Abdomen, CT slice, Slice 115/144
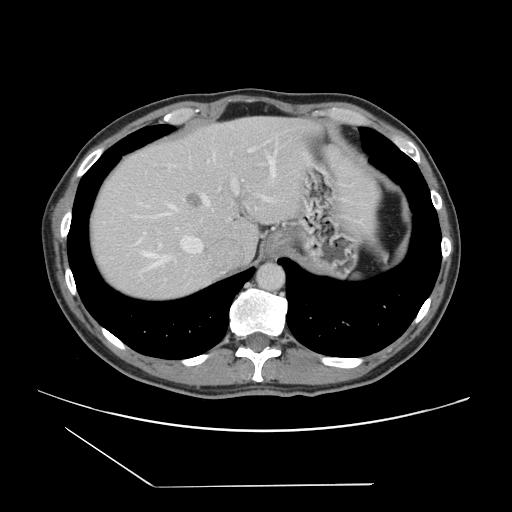
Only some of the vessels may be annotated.
The liver tumor is bounded by [x1=187, y1=192, x2=202, y2=212]. The most prominent 15 hepatic vessel regions (of 31) are located at [x1=188, y1=248, x2=195, y2=252], [x1=276, y1=135, x2=277, y2=141], [x1=132, y1=215, x2=143, y2=217], [x1=132, y1=244, x2=136, y2=247], [x1=149, y1=213, x2=168, y2=216], [x1=261, y1=196, x2=265, y2=198], [x1=159, y1=263, x2=163, y2=266], [x1=198, y1=240, x2=201, y2=244], [x1=202, y1=194, x2=208, y2=204], [x1=213, y1=152, x2=214, y2=159], [x1=166, y1=203, x2=174, y2=208], [x1=268, y1=152, x2=275, y2=176], [x1=167, y1=164, x2=171, y2=168], [x1=161, y1=256, x2=168, y2=260], [x1=232, y1=179, x2=235, y2=183].